Brain
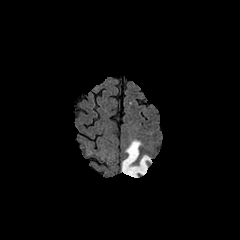
FLAIR MRI.
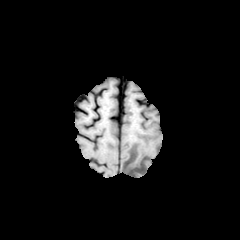
T1-weighted MR image.
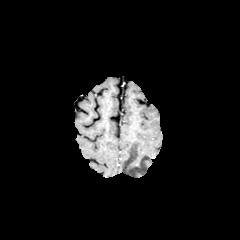
Post-contrast T1-weighted MRI.
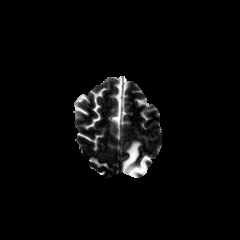
T2-weighted MR image.
Edema: bounding box <bbox>122, 140, 151, 177</bbox>.